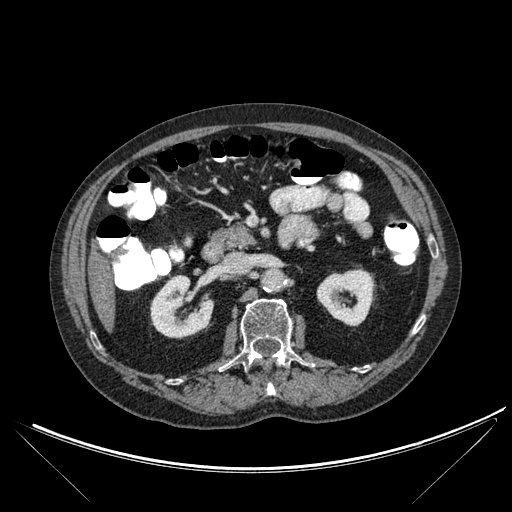
Image size 512x512; Computed tomography
4 bone regions appear at (x1=354, y1=366, x2=366, y2=372), (x1=224, y1=299, x2=292, y2=367), (x1=413, y1=318, x2=423, y2=333), (x1=267, y1=384, x2=275, y2=395). 2 kidney regions are located at (x1=317, y1=270, x2=373, y2=325), (x1=151, y1=275, x2=213, y2=337). The liver appears at (x1=88, y1=243, x2=115, y2=331).